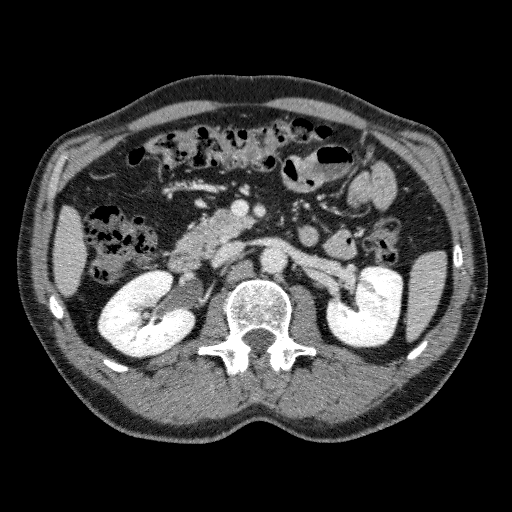
Image size 512x512 | Computed tomography

Segmented structures:
- kidney: 327:267:401:345, 99:271:193:356
- liver: 54:207:87:295